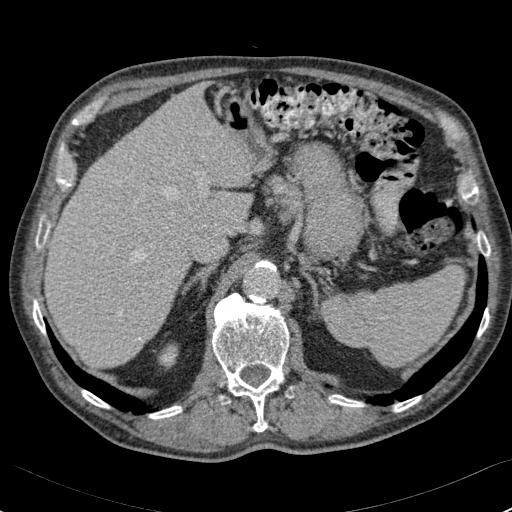 Abdomen | CT slice
The liver lies within (46, 84, 251, 367). The kidney is located at (162, 354, 175, 361).